CT image, Image width 500 mm

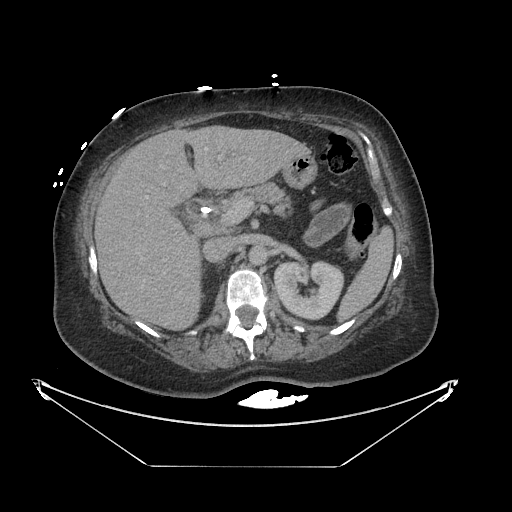
The pancreas is located at [x1=237, y1=184, x2=290, y2=216].